Brain; Image size 240x240
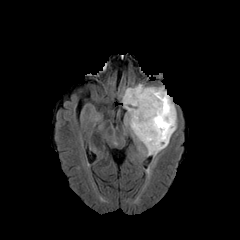
FLAIR magnetic resonance.
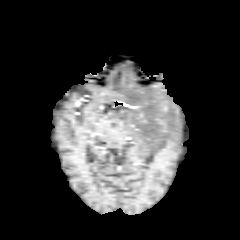
T1-weighted MR image.
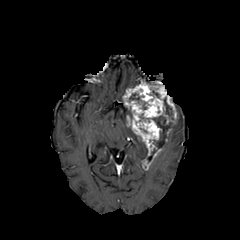
Post-contrast T1-weighted MR image.
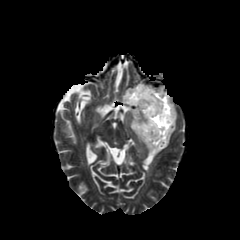
T2-weighted magnetic resonance.
Findings:
- non-enhancing tumor core: (left=130, top=93, right=146, bottom=109), (left=138, top=114, right=171, bottom=148), (left=163, top=97, right=173, bottom=119)
- edema: (left=151, top=113, right=177, bottom=159), (left=123, top=106, right=148, bottom=156), (left=118, top=84, right=138, bottom=104)
- enhancing tumor: (left=123, top=84, right=176, bottom=155)